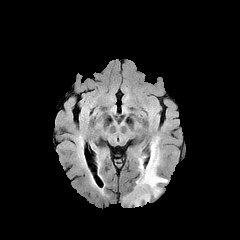
FLAIR MRI.
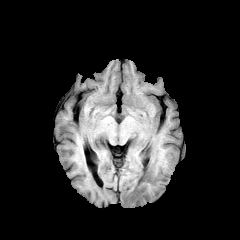
T1-weighted MR of the same slice.
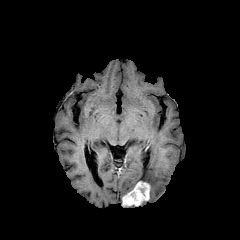
Post-contrast T1-weighted MR image of the same slice.
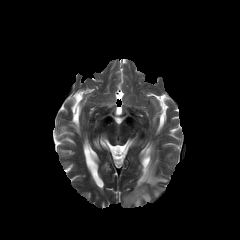
T2-weighted magnetic resonance.
Brain; Image size 240x240
Segmented structures:
• edema: (136,138,167,198)
• enhancing tumor: (122,181,149,206)